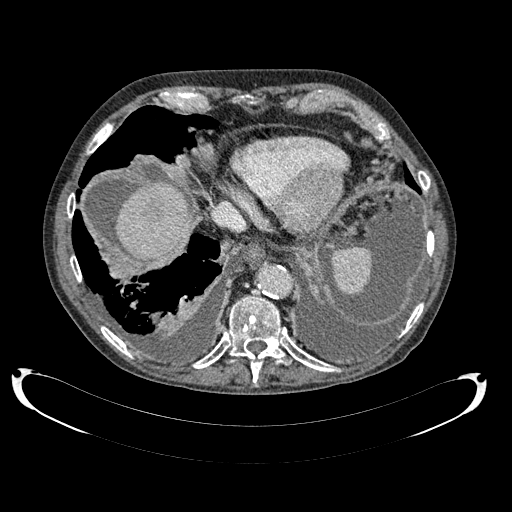
CT slice | Image size 512x512

The liver is located at x1=117 y1=183 x2=191 y2=261. The liver lesion appears at x1=143 y1=205 x2=161 y2=221.